Brain; Slice 114 of 155
FLAIR MR image.
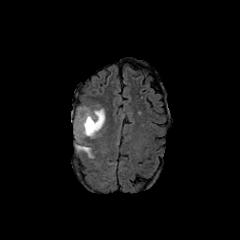
T1-weighted MR image.
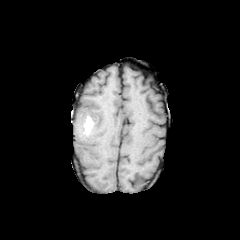
Post-contrast T1-weighted MR.
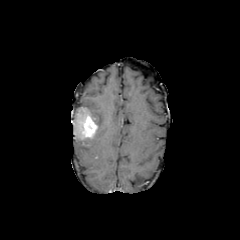
T2-weighted magnetic resonance.
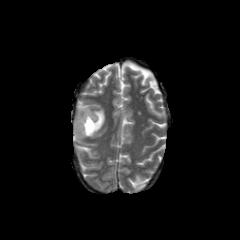
Edema = l=84, t=106, r=105, b=138; l=75, t=145, r=94, b=158.
Enhancing tumor = l=73, t=107, r=98, b=139.